Computed tomography; 512x512 px; Slice 145 of 260

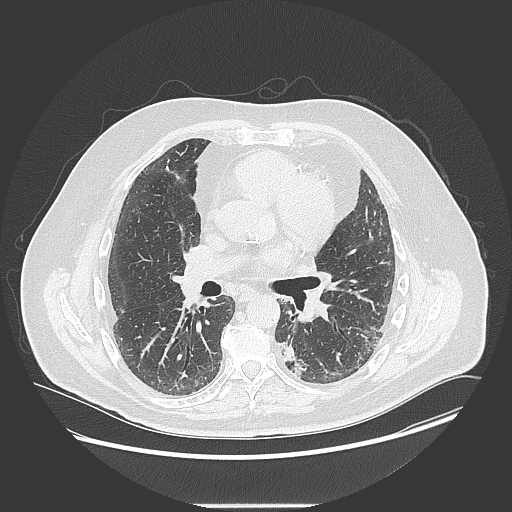
lung tumor: [276, 298, 309, 378]